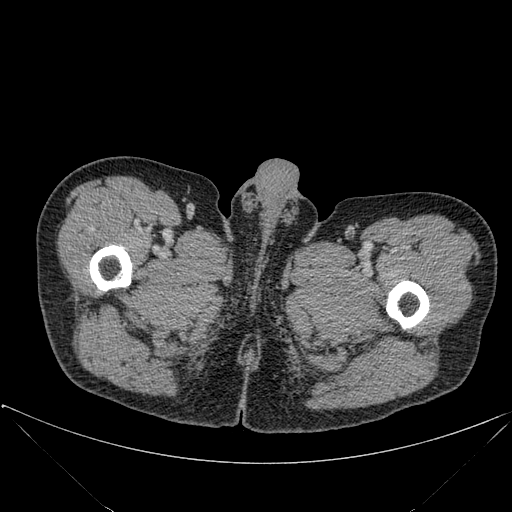 CT image

Segmented structures:
* bone: region(89, 245, 131, 290); region(386, 281, 429, 328)